Image width 415 mm | CT slice | Image size 512x512 | Slice index 22 | Liver
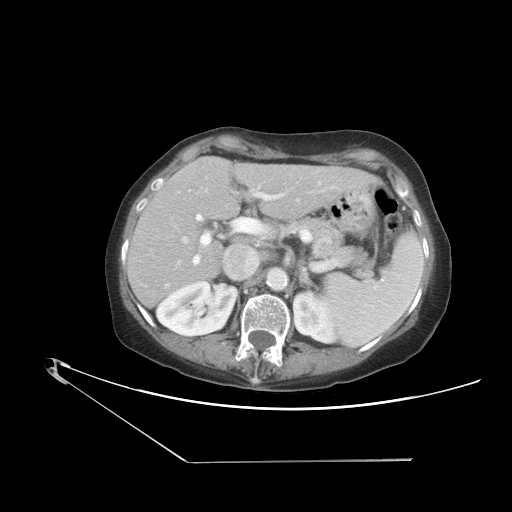 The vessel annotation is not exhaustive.
9 hepatic vessel regions are located at <box>196,215,201,220</box>, <box>165,284,168,286</box>, <box>309,191,314,192</box>, <box>193,256,199,264</box>, <box>296,199,298,201</box>, <box>259,192,282,200</box>, <box>205,189,207,192</box>, <box>183,237,187,242</box>, <box>200,235,210,245</box>.